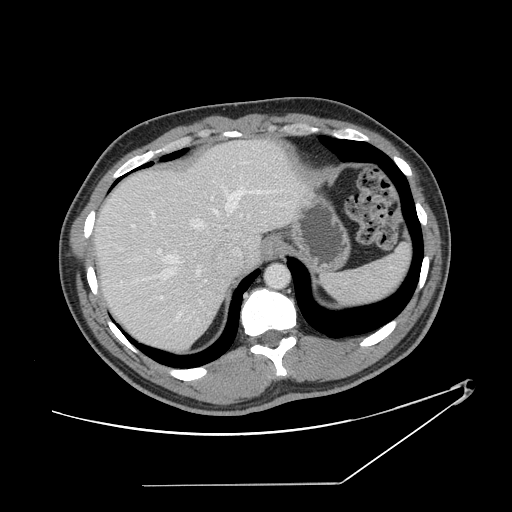

CT | Image size 512x512

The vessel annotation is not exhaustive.
Annotated regions:
* hepatic vessel (largest 15 of 20): [191,219,204,229], [249,190,272,193], [197,265,200,273], [199,301,201,303], [158,249,160,253], [214,210,218,214], [177,312,181,318], [225,189,243,214], [182,306,184,309], [188,315,189,318], [153,223,155,224], [150,255,180,277], [131,225,133,226], [151,211,153,216], [157,296,162,298]